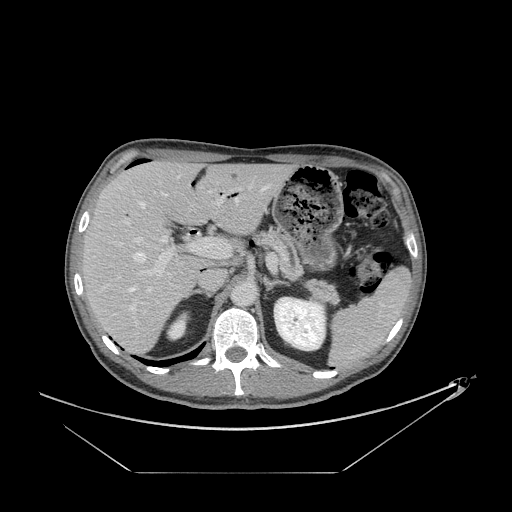 CT slice.
<segmentation>
  <pancreas>{"x1": 254, "y1": 230, "x2": 301, "y2": 280}</pancreas>
</segmentation>